CT image 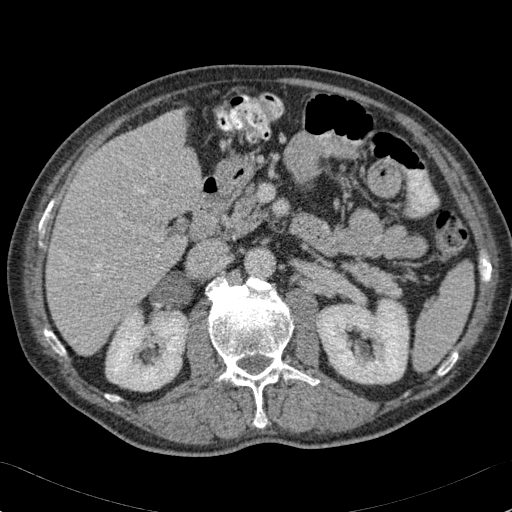

Kidney at (x1=106, y1=310, x2=187, y2=390), (x1=316, y1=299, x2=408, y2=383).
Liver at (x1=47, y1=113, x2=198, y2=354).